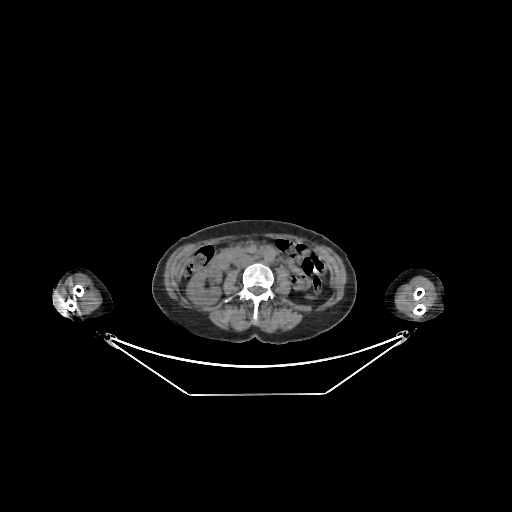
Computed tomography; 512x512; Abdomen

<segmentation>
  <kidney>186:267:222:305</kidney>
</segmentation>